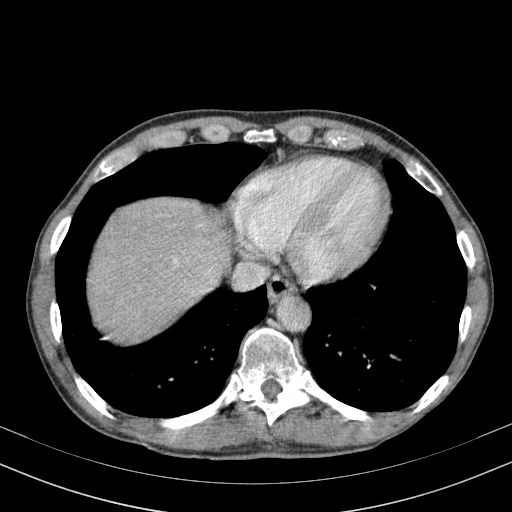
CT scan slice; Abdomen

<segmentation>
  <liver>(88, 197, 231, 344)</liver>
</segmentation>